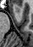
MRI slice. Medial temporal lobe.

* anterior hippocampus: (x1=15, y1=8, x2=19, y2=12)